MR | Field of view 34x53 mm
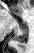

{
  "posterior_hippocampus": [
    "box=[13, 23, 28, 42]"
  ]
}